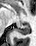

MRI slice

<segmentation>
  <posterior_hippocampus>region(14, 24, 30, 34)</posterior_hippocampus>
</segmentation>